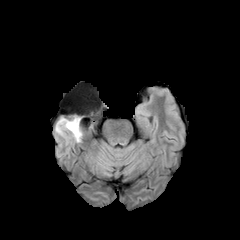
FLAIR MR.
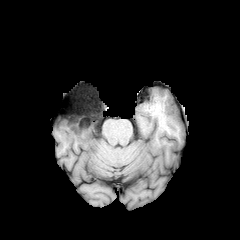
T1-weighted MRI of the same slice.
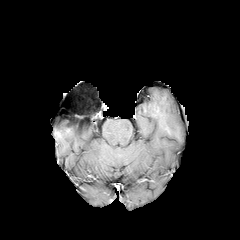
Post-contrast T1-weighted MR image.
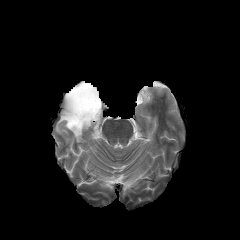
Same slice, T2-weighted MR.
Head
Non-enhancing tumor core = left=60, top=114, right=81, bottom=129.
Edema = left=55, top=118, right=82, bottom=146.